FLAIR MR image.
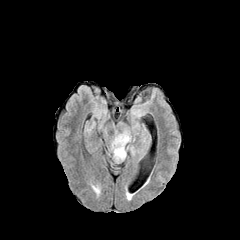
T1-weighted MR.
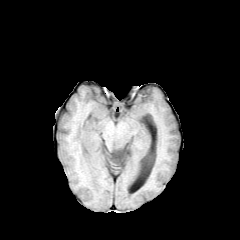
Post-contrast T1-weighted MRI.
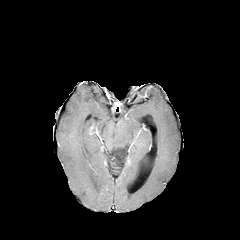
T2-weighted magnetic resonance.
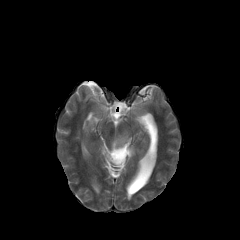
240x240
Edema = bbox=[108, 130, 144, 163].